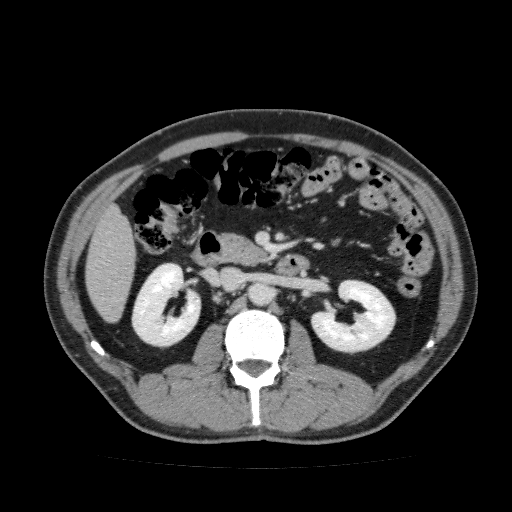
CT. Segmented structures:
• kidney: box=[312, 280, 394, 351]; box=[132, 263, 200, 345]
• liver: box=[84, 203, 137, 322]